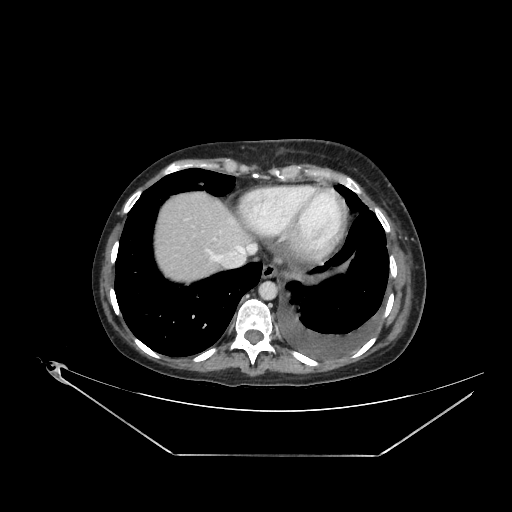
CT slice.
The liver is at box(158, 194, 256, 286).